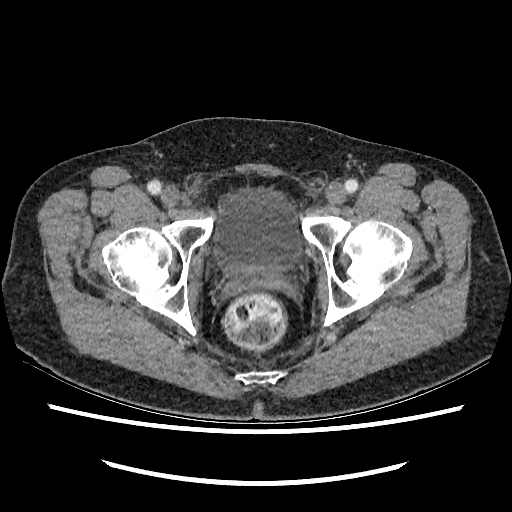

Pelvis | CT
The urinary bladder is located at rect(211, 185, 310, 275).